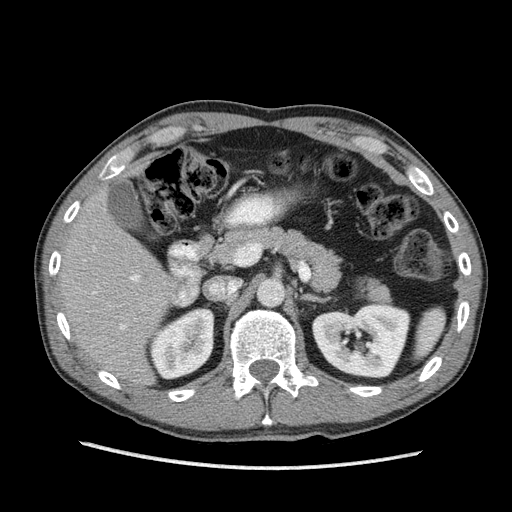

CT slice
<segmentation>
  <kidney>(left=152, top=310, right=212, bottom=377), (left=313, top=305, right=408, bottom=376)</kidney>
  <liver>(left=55, top=182, right=180, bottom=388)</liver>
</segmentation>